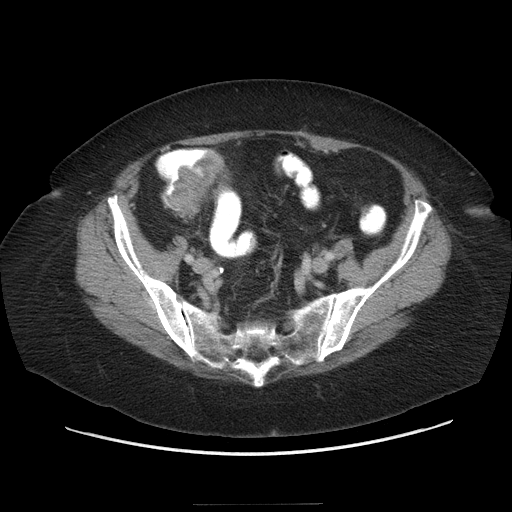

512x512 px. Computed tomography. Colon tumor at left=162, top=151, right=222, bottom=216.